FLAIR MRI.
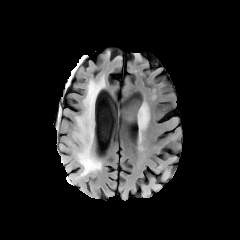
T1-weighted MR image.
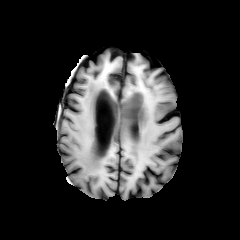
Post-contrast T1-weighted MRI.
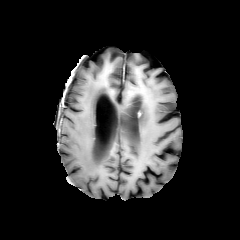
T2-weighted MRI.
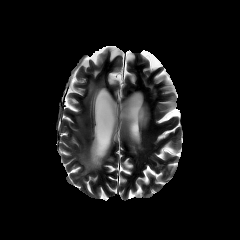
Brain. 240x240.
The edema appears at (72, 80, 104, 178).